Abdomen; Image size 512x512; CT scan slice

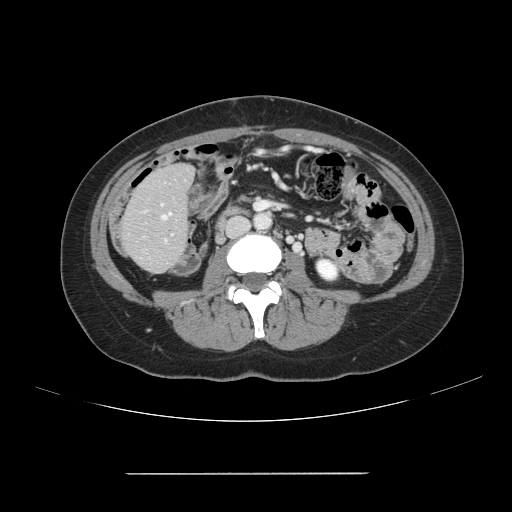
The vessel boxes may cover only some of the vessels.
hepatic vessel: (168, 213, 170, 215), (162, 215, 166, 219)